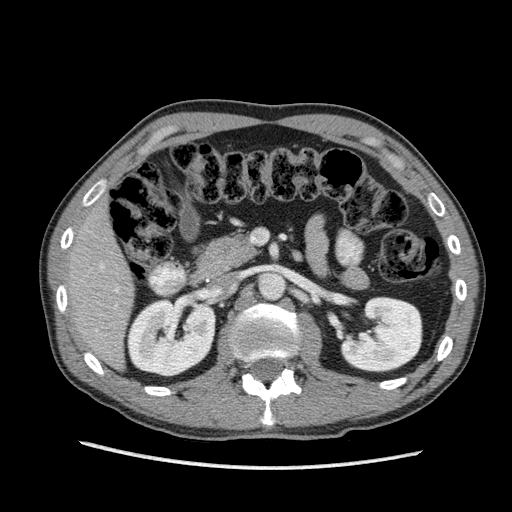 Computed tomography | Abdomen

kidney:
  - (left=342, top=298, right=420, bottom=370)
  - (left=129, top=301, right=214, bottom=375)
liver:
  - (left=63, top=198, right=134, bottom=370)